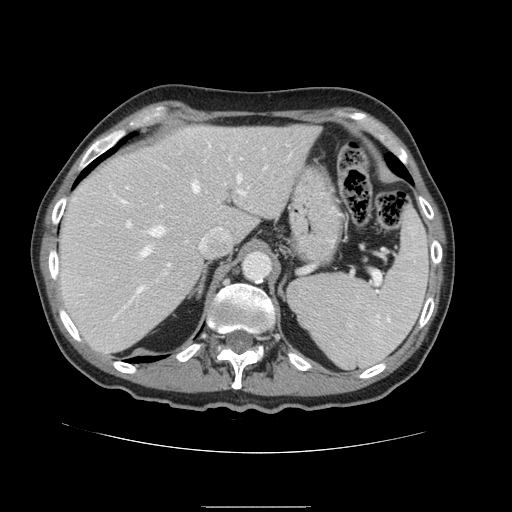 Computed tomography
spleen: l=288, t=210, r=428, b=369